Head
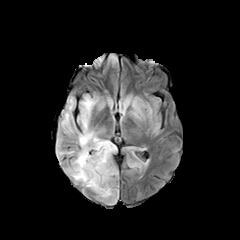
FLAIR MR.
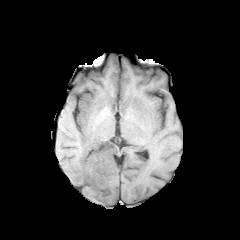
T1-weighted MR.
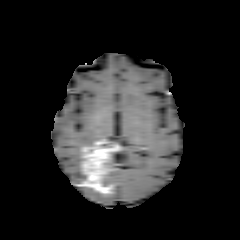
Post-contrast T1-weighted MRI of the same slice.
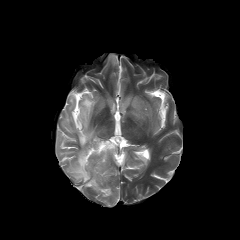
T2-weighted MR image.
The enhancing tumor appears at left=78, top=139, right=116, bottom=195. 3 edema regions are bounded by left=105, top=154, right=115, bottom=183; left=59, top=132, right=76, bottom=143; left=58, top=94, right=102, bottom=183. The non-enhancing tumor core appears at left=101, top=172, right=113, bottom=189.